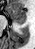

Medial temporal lobe | Image size 35x49 | MR image

Anterior hippocampus at 7:6:26:21.
Posterior hippocampus at 16:22:24:24.